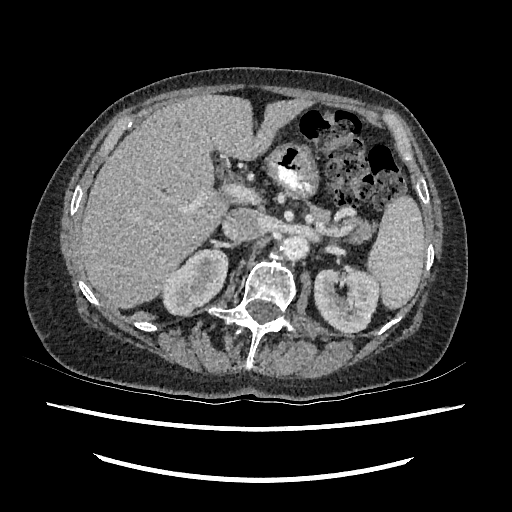

CT. The liver is bounded by left=83, top=95, right=313, bottom=307. 2 kidney regions are bounded by left=163, top=250, right=227, bottom=314; left=315, top=269, right=381, bottom=332.